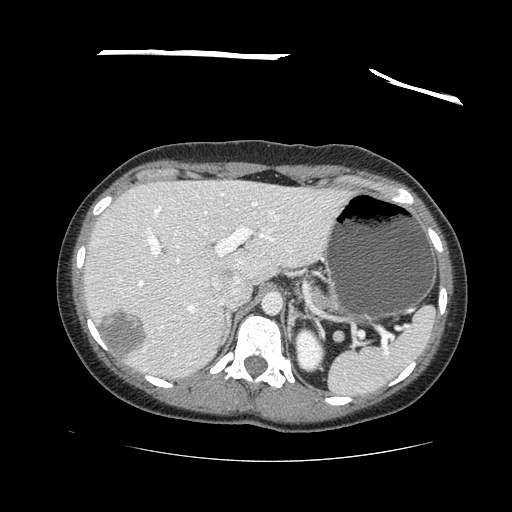

CT slice

The pancreas is at x1=308, y1=285, x2=332, y2=306.